CT scan slice

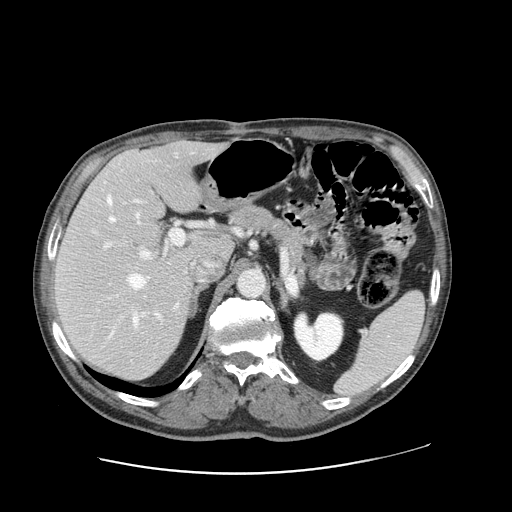

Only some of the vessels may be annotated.
Segmented structures:
- hepatic vessel: (105,243,109,247), (109,217,114,221), (141,312,144,315), (135,201,139,201), (107,197,111,203), (137,214,138,217), (140,251,149,257), (128,274,145,288), (110,333,111,336), (138,220,139,222), (156,313,160,317), (133,314,137,325)